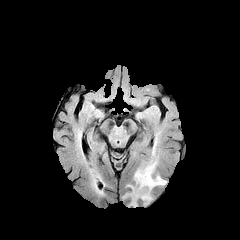
FLAIR magnetic resonance.
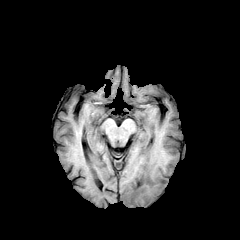
Same slice, T1-weighted magnetic resonance.
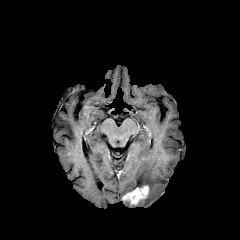
Same slice, post-contrast T1-weighted MR.
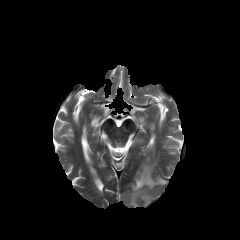
T2-weighted magnetic resonance.
Head
<segmentation>
  <edema>152:140:158:156, 134:156:166:191</edema>
  <enhancing_tumor>122:185:148:205</enhancing_tumor>
</segmentation>